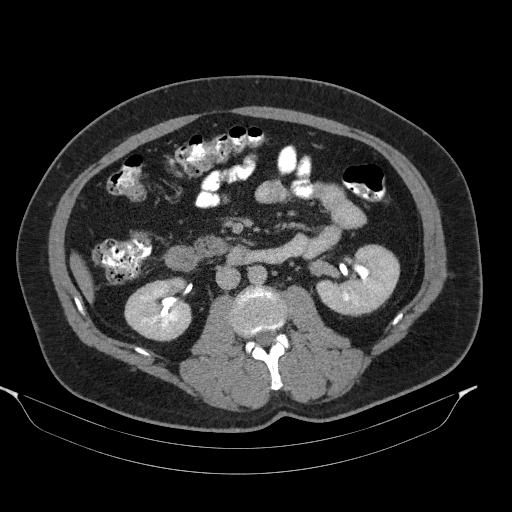

CT
The pancreas appears at [194,235,227,258].